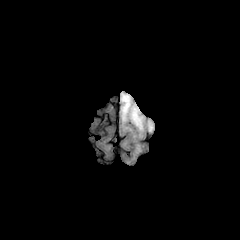
FLAIR MRI.
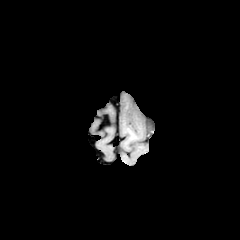
Same slice, T1-weighted MRI.
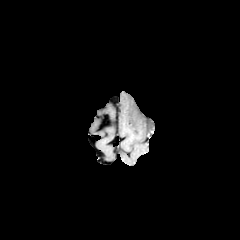
Same slice, post-contrast T1-weighted MRI.
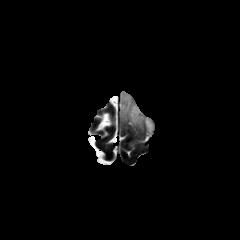
T2-weighted MRI.
Head | 240x240 px
Edema = box=[120, 91, 153, 132].
Non-enhancing tumor core = box=[122, 102, 131, 118].